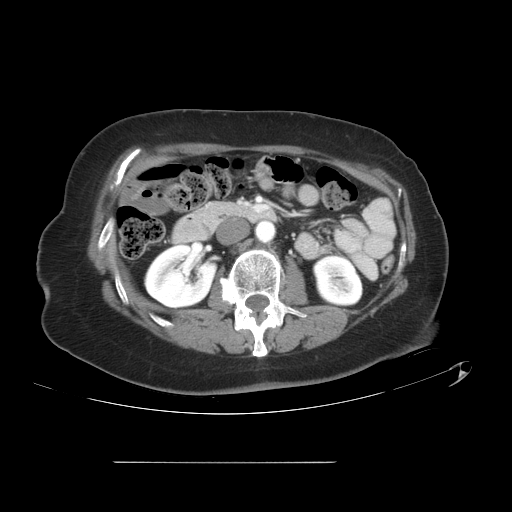
Computed tomography.

Pancreas: x1=196, y1=199, x2=241, y2=228.